FLAIR magnetic resonance.
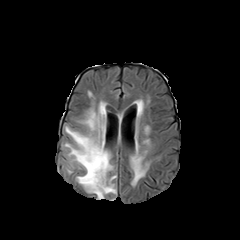
T1-weighted MR.
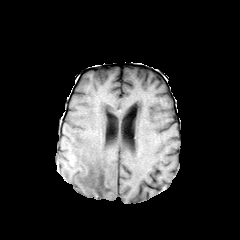
Post-contrast T1-weighted magnetic resonance.
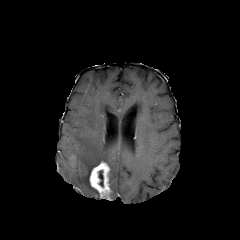
T2-weighted MRI.
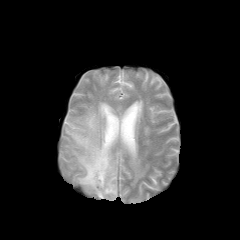
The non-enhancing tumor core is located at box=[98, 171, 103, 185]. 2 edema regions are located at box=[64, 101, 116, 199]; box=[132, 160, 143, 181]. The enhancing tumor is at box=[89, 162, 111, 198].